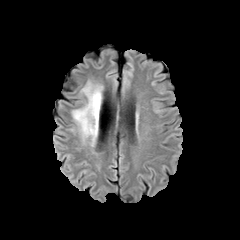
FLAIR MR image.
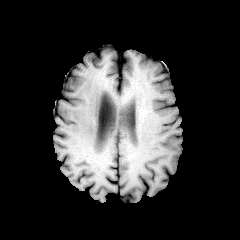
T1-weighted MR.
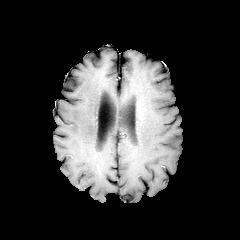
Post-contrast T1-weighted MRI.
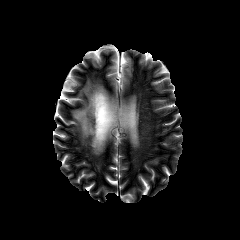
T2-weighted MR of the same slice.
Head
The edema is located at bbox(71, 80, 103, 146).